240x240 px
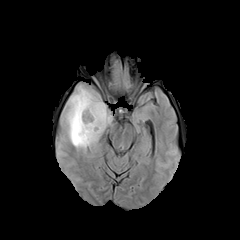
FLAIR magnetic resonance.
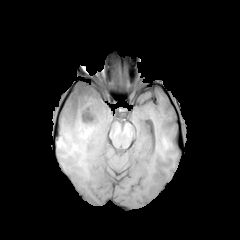
T1-weighted MR image of the same slice.
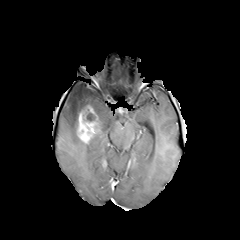
Same slice, post-contrast T1-weighted magnetic resonance.
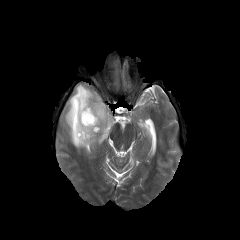
T2-weighted MR of the same slice.
<segmentation>
  <edema>[x1=61, y1=84, x2=112, y2=153], [x1=56, y1=143, x2=64, y2=159]</edema>
  <enhancing_tumor>[x1=77, y1=112, x2=101, y2=144]</enhancing_tumor>
  <non-enhancing_tumor_core>[x1=81, y1=106, x2=97, y2=121]</non-enhancing_tumor_core>
</segmentation>